Head, Image size 240x240, Slice index 68
FLAIR magnetic resonance.
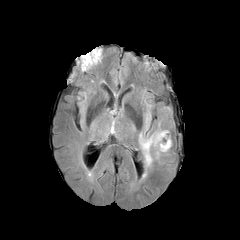
T1-weighted MR image.
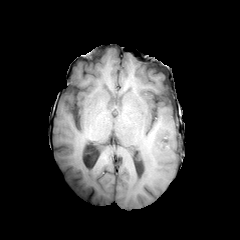
Post-contrast T1-weighted MRI.
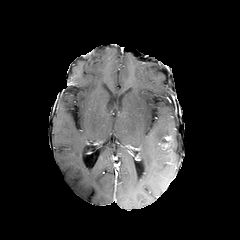
T2-weighted MR.
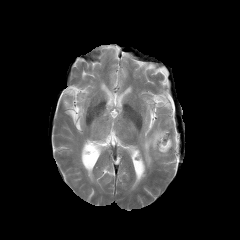
Edema: bounding box bbox(139, 122, 173, 168); bbox(144, 101, 152, 133); bbox(105, 110, 115, 137).
Enhancing tumor: bounding box bbox(162, 136, 171, 149).